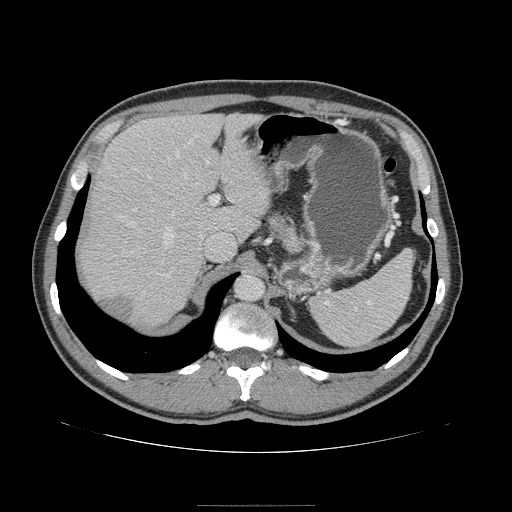

Computed tomography
Pancreas: 266, 212, 306, 253.